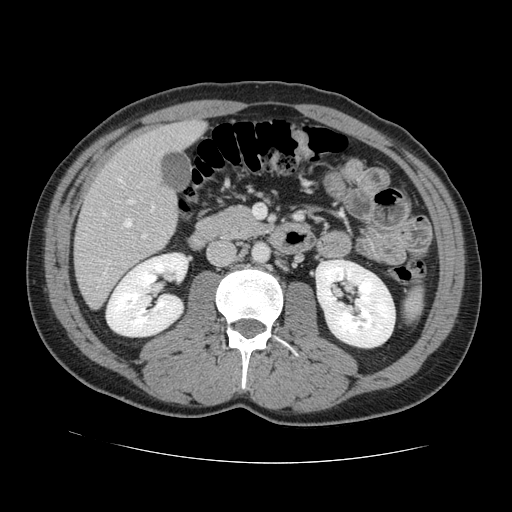 Computed tomography.

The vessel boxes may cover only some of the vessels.
Hepatic vessel at left=151, top=203, right=154, bottom=211; left=116, top=178, right=123, bottom=185; left=103, top=268, right=106, bottom=278; left=103, top=212, right=105, bottom=215; left=158, top=153, right=161, bottom=155; left=115, top=201, right=119, bottom=204; left=127, top=199, right=133, bottom=203; left=124, top=219, right=130, bottom=226; left=141, top=234, right=145, bottom=237; left=96, top=278, right=98, bottom=280; left=140, top=181, right=141, bottom=184; left=103, top=260, right=110, bottom=264; left=137, top=185, right=139, bottom=187.